FLAIR MRI.
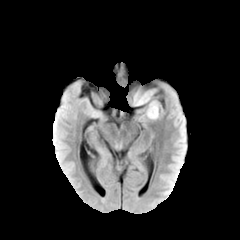
T1-weighted MR.
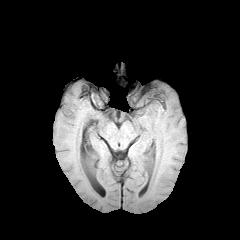
Post-contrast T1-weighted MR image.
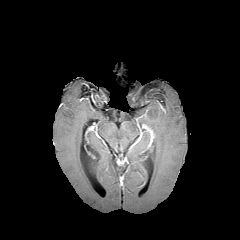
T2-weighted magnetic resonance.
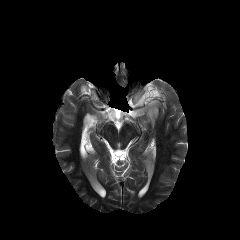
Head
edema:
  - [134, 88, 159, 118]
non-enhancing_tumor_core:
  - [132, 91, 153, 105]